Abdomen | CT scan slice

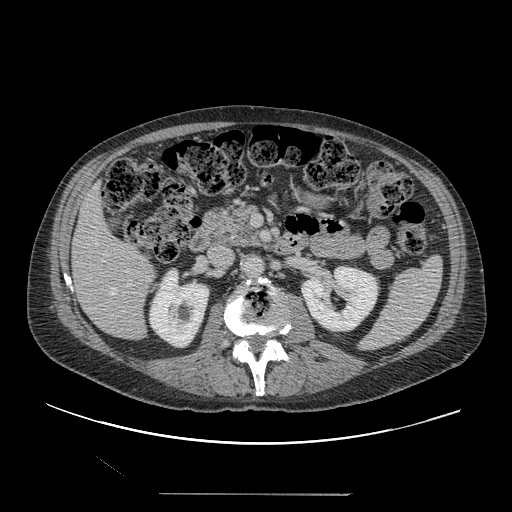
The pancreas lies within l=209, t=202, r=261, b=248.